Magnetic resonance. Heart. 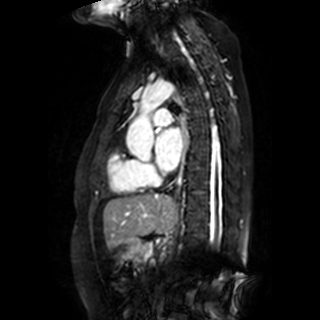
<segmentation>
  <left_atrium>x1=155 y1=128 x2=182 y2=170</left_atrium>
</segmentation>